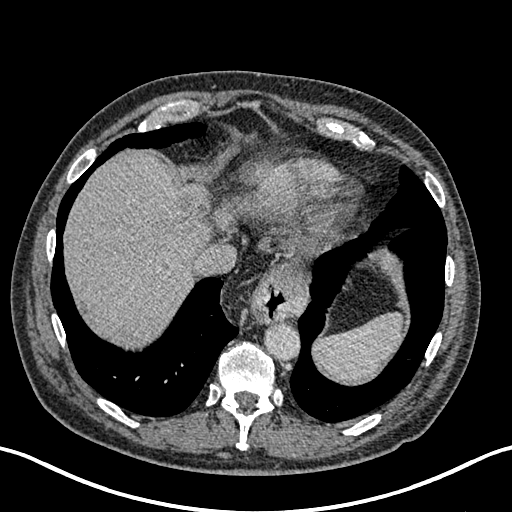 Computed tomography
Hepatic lesion — 177 192 209 226.
Liver — 213 205 235 230, 65 150 210 344.